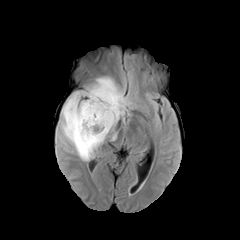
FLAIR MR.
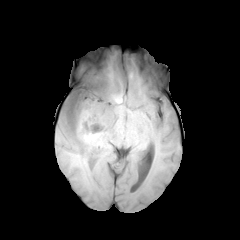
T1-weighted magnetic resonance.
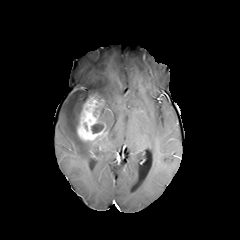
Same slice, post-contrast T1-weighted MR.
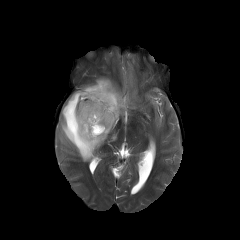
T2-weighted MRI.
Head
* non-enhancing tumor core: box(91, 114, 104, 133); box(93, 95, 104, 116)
* enhancing tumor: box(77, 97, 107, 143)
* edema: box(55, 77, 132, 161)